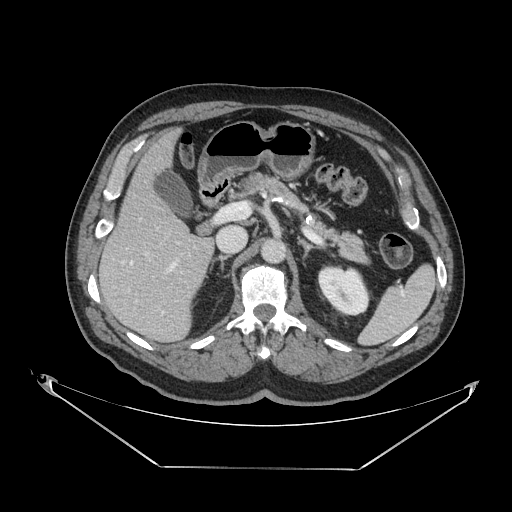 Image size 512x512, Computed tomography
<segmentation>
  <pancreas>226, 171, 371, 265</pancreas>
</segmentation>